Image width 240 mm; Brain
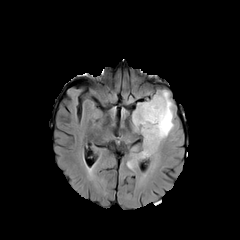
FLAIR MR image.
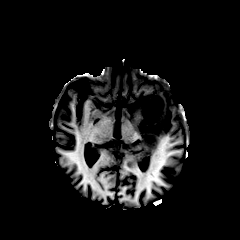
T1-weighted MR.
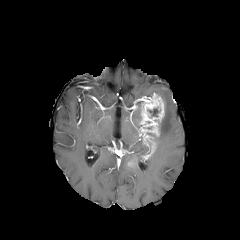
Post-contrast T1-weighted MR of the same slice.
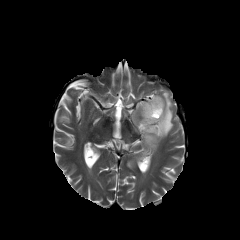
Same slice, T2-weighted MR.
2 edema regions appear at x1=148 y1=90 x2=175 y2=142, x1=132 y1=109 x2=140 y2=129. The non-enhancing tumor core appears at x1=149 y1=109 x2=159 y2=116. The enhancing tumor is at x1=139 y1=94 x2=164 y2=145.